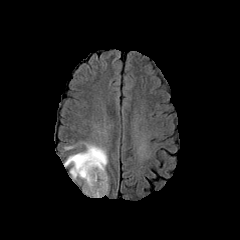
FLAIR MRI.
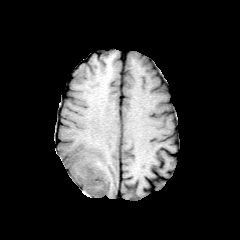
T1-weighted MR of the same slice.
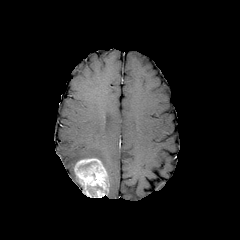
Post-contrast T1-weighted magnetic resonance of the same slice.
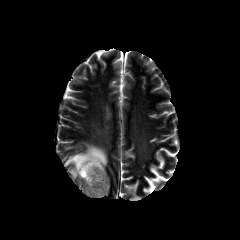
T2-weighted MR of the same slice.
Image size 240x240
enhancing tumor: [73,158,108,197] | edema: [64,142,108,179]